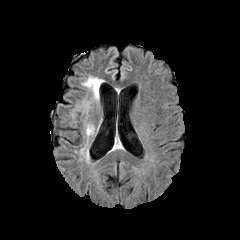
FLAIR MRI.
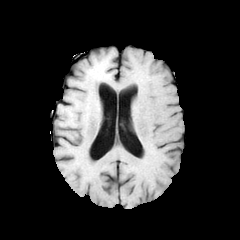
T1-weighted MR.
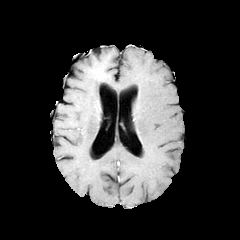
Post-contrast T1-weighted magnetic resonance.
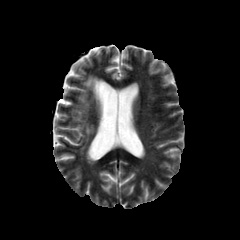
T2-weighted MRI.
Edema = rect(79, 75, 104, 158).